Image size 512x512, Image width 335 mm, CT scan slice 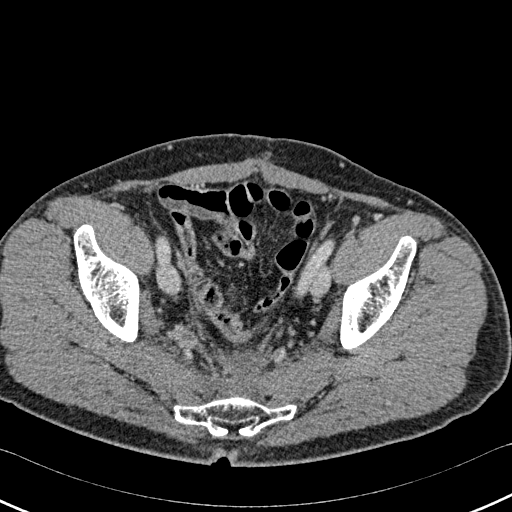
Segmented structures:
• bone: box(74, 225, 138, 341); box(174, 397, 296, 439); box(340, 236, 416, 348)